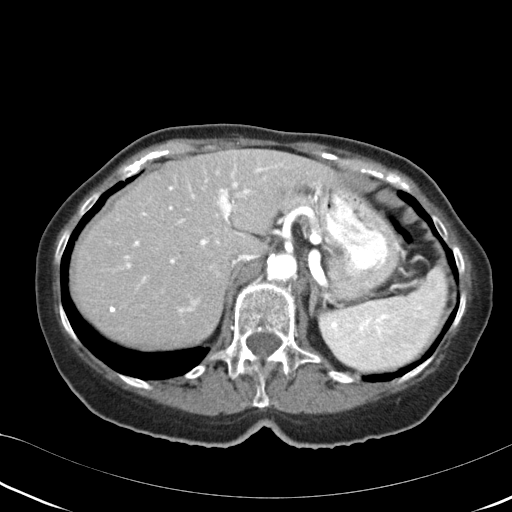

CT scan slice
pancreas: bbox(281, 190, 312, 209)